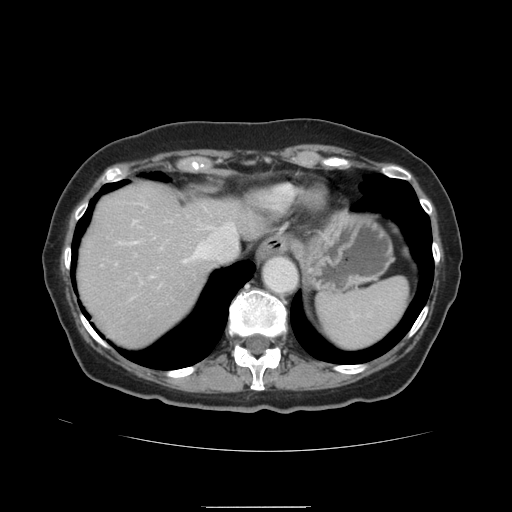
Abdomen | CT scan slice
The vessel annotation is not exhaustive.
2 hepatic vessel regions are bounded by (182, 243, 207, 262), (226, 223, 234, 231).